Head.
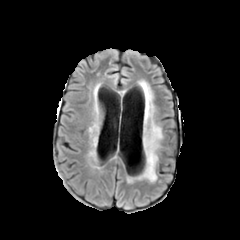
FLAIR MRI.
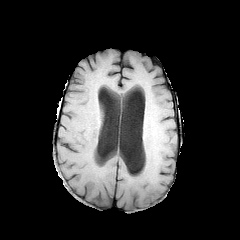
T1-weighted MRI.
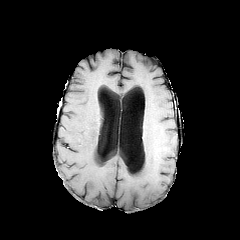
Post-contrast T1-weighted MRI.
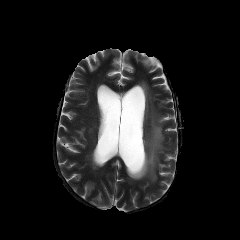
T2-weighted MR.
Edema = box=[134, 80, 162, 181].